Field of view 381x381 mm, Computed tomography
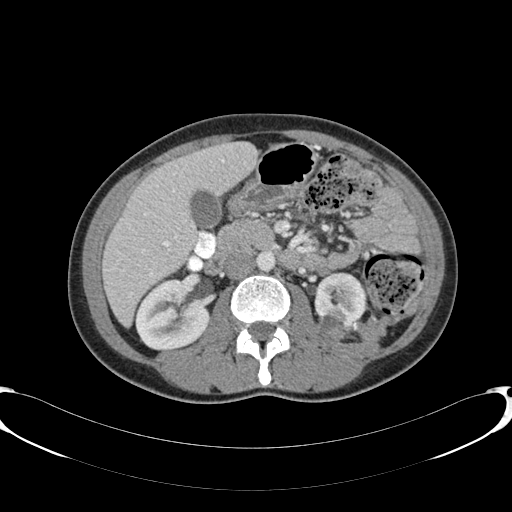
* liver: (x1=103, y1=142, x2=256, y2=326), (x1=272, y1=144, x2=285, y2=149)
* kidney: (x1=315, y1=273, x2=364, y2=330), (x1=136, y1=278, x2=209, y2=348)